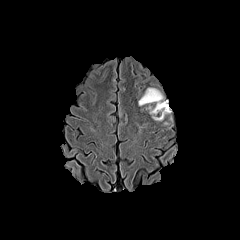
FLAIR MR image.
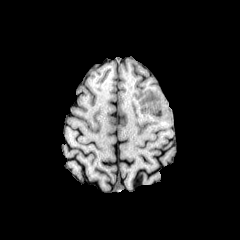
T1-weighted MR image.
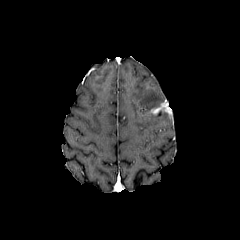
Post-contrast T1-weighted MR of the same slice.
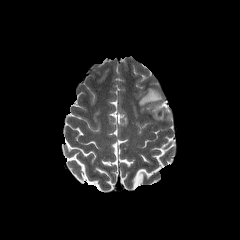
T2-weighted MR.
240x240
Annotated regions:
• enhancing tumor: 150,102,171,116
• edema: 138,88,163,107